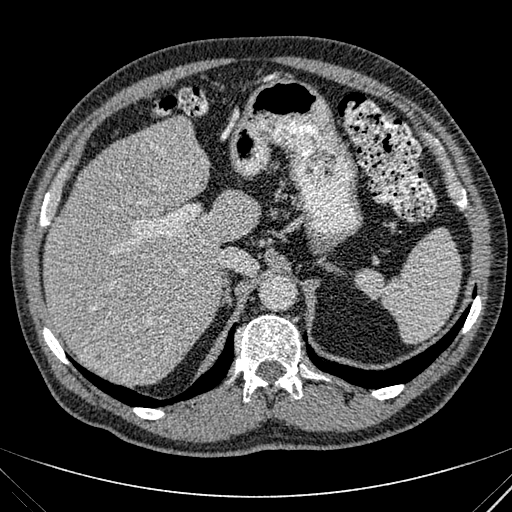 CT, Liver
Segmented structures:
* focal liver lesion: 93:340:115:362
* liver: 45:119:257:383